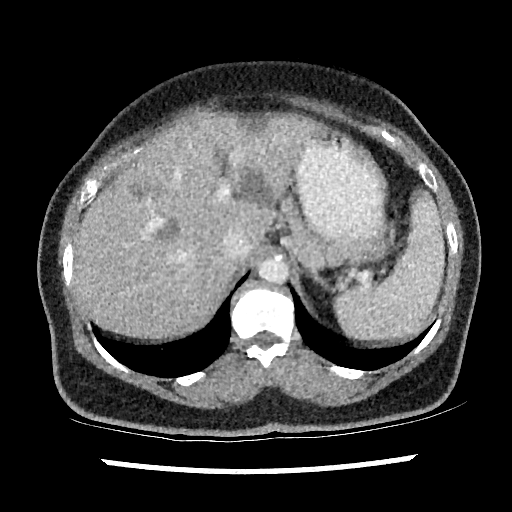
512x512, Computed tomography
The liver lies within (left=72, top=114, right=316, bottom=338). 4 focal liver lesion regions are located at (left=128, top=182, right=150, bottom=197), (left=235, top=167, right=272, bottom=206), (left=237, top=116, right=265, bottom=132), (left=157, top=219, right=178, bottom=241).